CT.
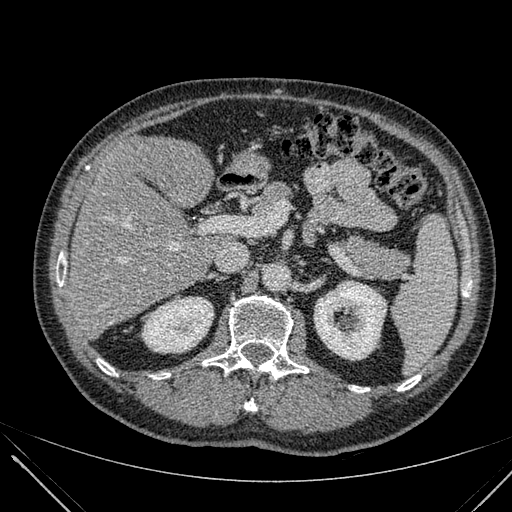

2 kidney regions are bounded by (x1=142, y1=297, x2=213, y2=352), (x1=314, y1=281, x2=386, y2=359). The liver is bounded by (x1=70, y1=136, x2=236, y2=334).